FLAIR MR image.
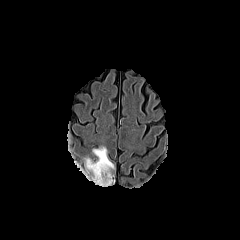
T1-weighted MR image.
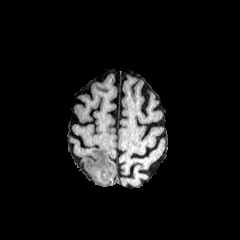
Post-contrast T1-weighted MRI.
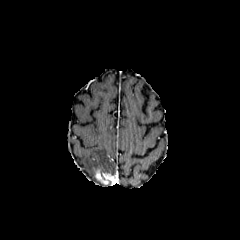
T2-weighted MR image.
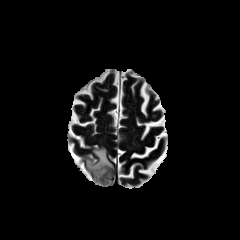
Head. 240x240.
Enhancing tumor = l=93, t=168, r=114, b=185.
Edema = l=85, t=148, r=114, b=176.